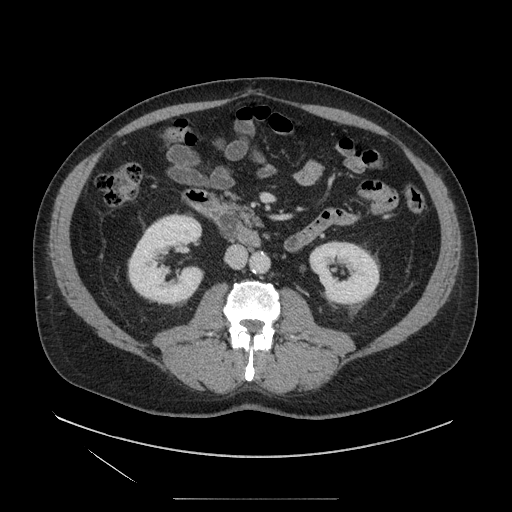 Computed tomography | 512x512
Segmented structures:
• pancreatic tumor: (x1=219, y1=213, x2=237, y2=237)
• pancreas: (x1=208, y1=203, x2=243, y2=243)